512x512 px, Computed tomography 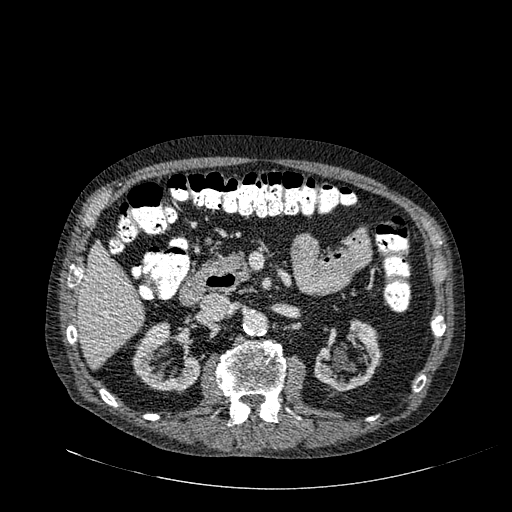
Liver at (x1=80, y1=241, x2=143, y2=369).
Kidney at (x1=132, y1=321, x2=200, y2=391), (x1=314, y1=319, x2=381, y2=391).